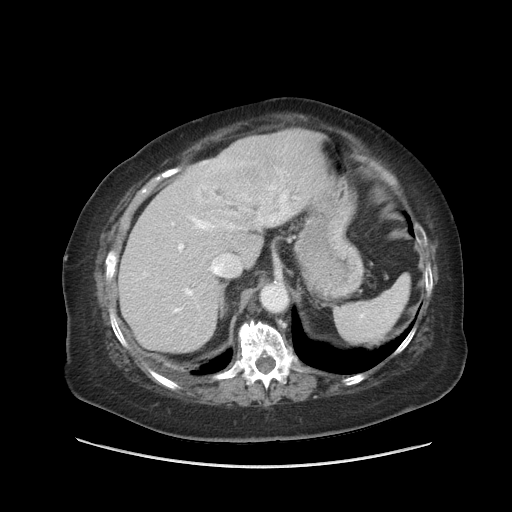 Abdomen, CT slice
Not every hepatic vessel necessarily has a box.
The liver tumor is located at 195, 152, 305, 224. 2 hepatic vessel regions are located at 215, 255, 221, 261; 191, 225, 199, 228.